Brain; 240x240; Slice 92 of 155
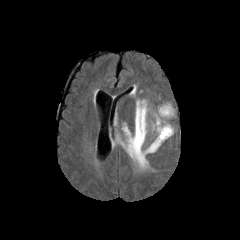
FLAIR MR.
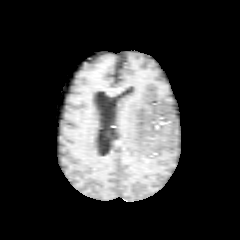
Same slice, T1-weighted magnetic resonance.
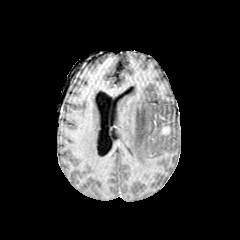
Post-contrast T1-weighted MR image of the same slice.
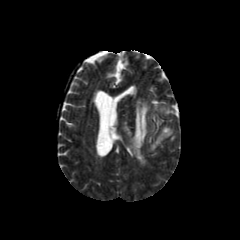
Same slice, T2-weighted magnetic resonance.
The enhancing tumor lies within [161,126,169,134]. 2 edema regions appear at [159,104,173,117], [125,100,173,167].